CT scan slice; Slice 106/149

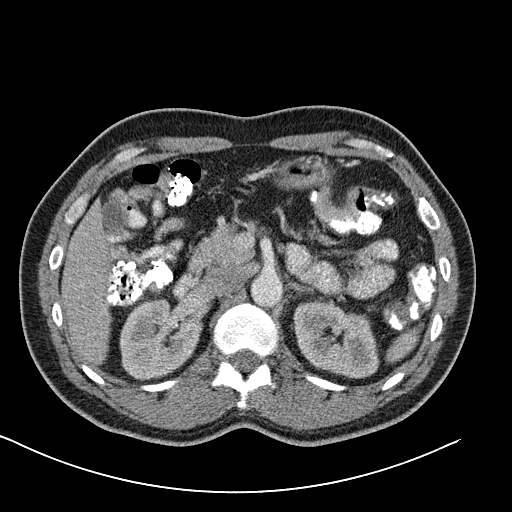
colon_tumor:
  - 315:186:359:219